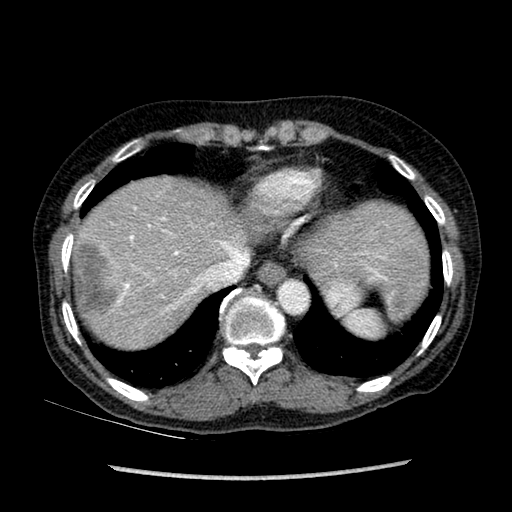
CT image; Liver
The liver lesion is located at (74,243,118,315). 2 liver regions are bounded by (298,202,430,313), (73,177,276,348).